FLAIR magnetic resonance.
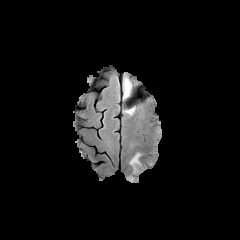
T1-weighted MR.
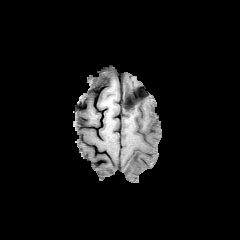
Post-contrast T1-weighted magnetic resonance.
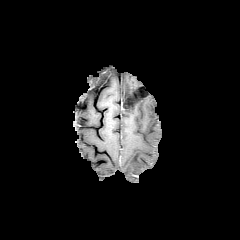
T2-weighted MRI.
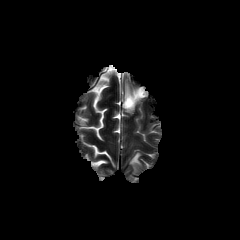
Edema: {"x1": 122, "y1": 108, "x2": 133, "y2": 115}, {"x1": 122, "y1": 78, "x2": 130, "y2": 99}, {"x1": 128, "y1": 151, "x2": 142, "y2": 181}.